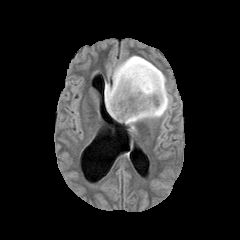
FLAIR magnetic resonance.
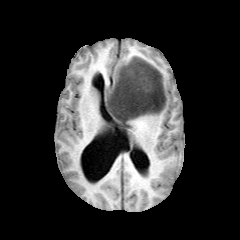
T1-weighted MR.
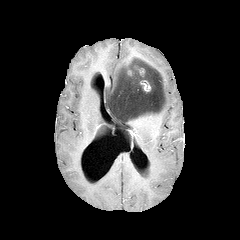
Same slice, post-contrast T1-weighted magnetic resonance.
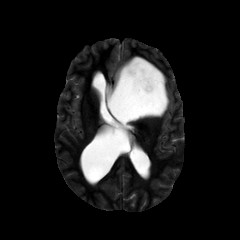
Same slice, T2-weighted MR image.
Brain. 240x240 px.
Annotated regions:
- enhancing tumor: 140,80,151,92
- edema: 104,54,172,132
- non-enhancing tumor core: 106,58,166,124